MR image. Slice 63/120. 320x320 px.

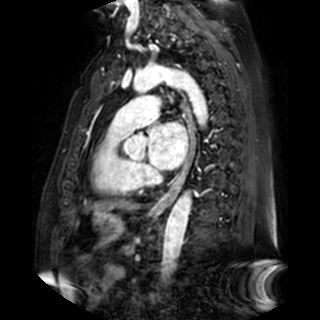
left atrium: box(148, 122, 187, 169)